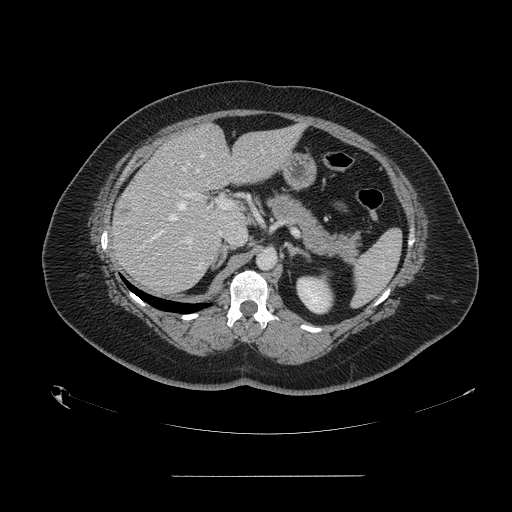
Computed tomography | 512x512 | Abdomen
spleen:
  - x1=352, y1=230, x2=401, y2=307